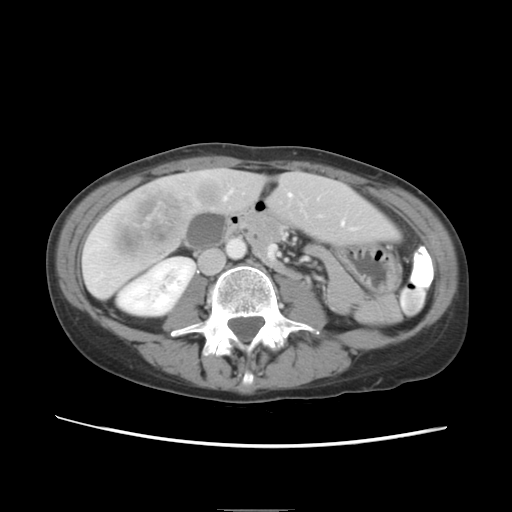 CT scan slice.
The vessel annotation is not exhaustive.
Hepatic vessel at (x1=87, y1=238, x2=106, y2=251), (x1=269, y1=246, x2=274, y2=256), (x1=94, y1=273, x2=103, y2=281), (x1=289, y1=193, x2=291, y2=195), (x1=224, y1=196, x2=227, y2=198), (x1=341, y1=221, x2=343, y2=224).
Liver tumor at (x1=110, y1=185, x2=193, y2=265).